Field of view 363x363 mm; CT slice
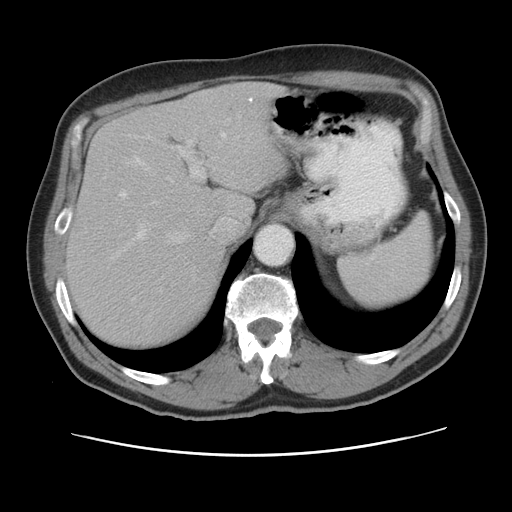
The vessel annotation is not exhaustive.
* hepatic vessel: [152, 173, 154, 175], [173, 140, 205, 180], [221, 217, 230, 219], [127, 135, 129, 136], [103, 175, 105, 177], [215, 177, 216, 179], [118, 190, 125, 196], [126, 157, 149, 170], [137, 225, 144, 238], [166, 177, 172, 182]